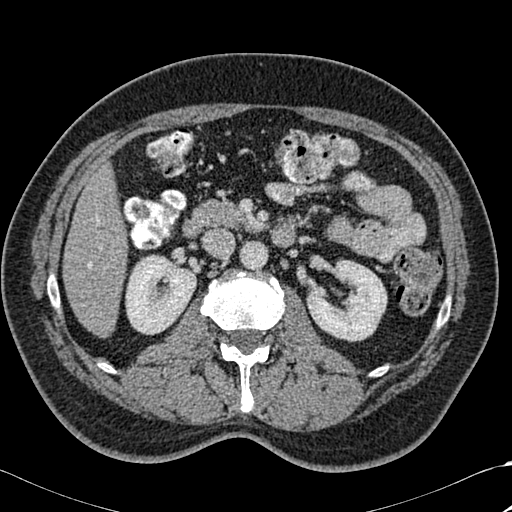
512x512. CT image. Bone: bounding box region(201, 272, 283, 333); region(220, 342, 268, 411); region(48, 278, 59, 307); region(100, 363, 114, 372).
Kidney: bounding box region(307, 261, 386, 340); region(126, 255, 195, 333).
Liver: bounding box region(64, 173, 126, 335).